Head | Slice 63/155
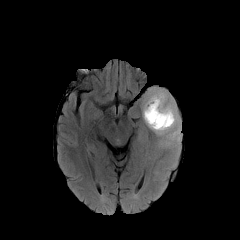
FLAIR MRI.
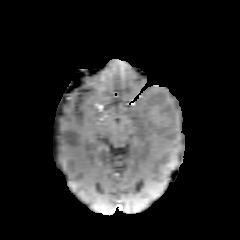
T1-weighted MR image.
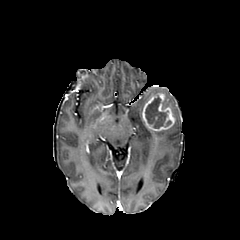
Post-contrast T1-weighted MRI of the same slice.
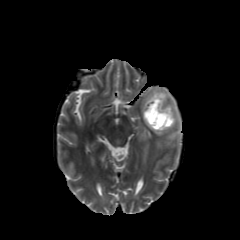
T2-weighted MR.
Enhancing tumor at 142 93 175 131.
Non-enhancing tumor core at 145 97 167 128, 163 97 170 108.
Edema at 140 86 182 165.